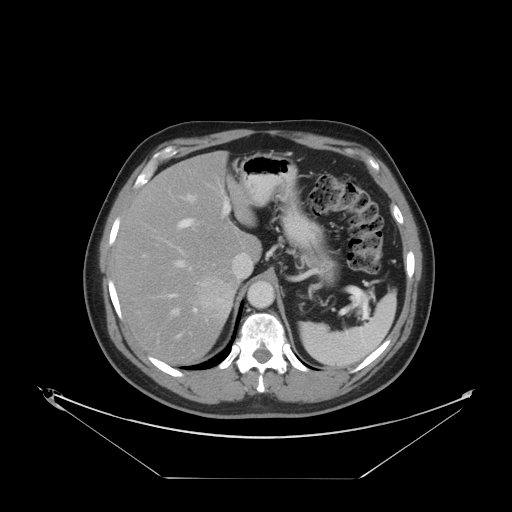

CT image | Abdomen
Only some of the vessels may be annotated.
Hepatic vessel: <box>236,255,237,257</box>, <box>172,309,178,314</box>, <box>178,219,192,227</box>, <box>223,199,228,214</box>, <box>176,261,183,266</box>, <box>197,282,201,284</box>, <box>189,267,191,269</box>, <box>188,195,195,200</box>, <box>193,308,196,311</box>, <box>178,335,180,336</box>, <box>169,294,177,296</box>.
Liver tumor: <box>197,278,234,320</box>.